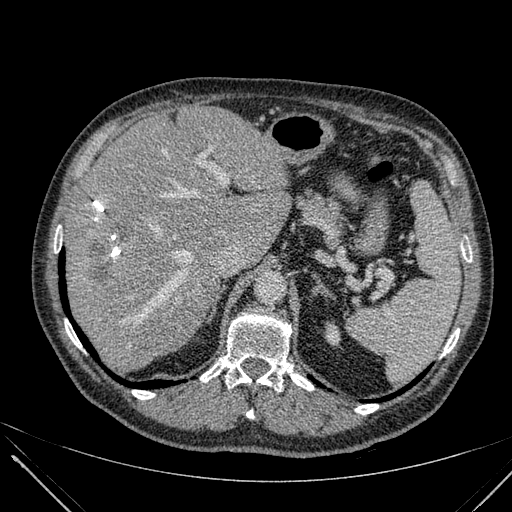 CT slice | Abdomen
Segmented structures:
• liver: (x1=66, y1=107, x2=288, y2=370)
• focal liver lesion: (x1=92, y1=261, x2=109, y2=284), (x1=115, y1=222, x2=131, y2=239), (x1=90, y1=241, x2=105, y2=255)
• kidney: (x1=328, y1=329, x2=338, y2=342)